Slice 24/93 | CT
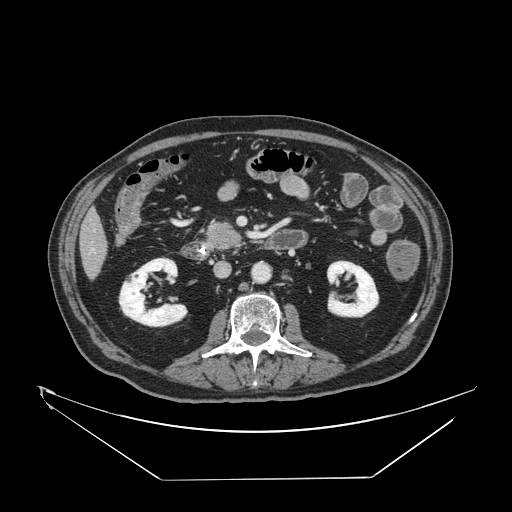 pancreas: left=197, top=219, right=244, bottom=254 | pancreatic tumor: left=207, top=224, right=240, bottom=247